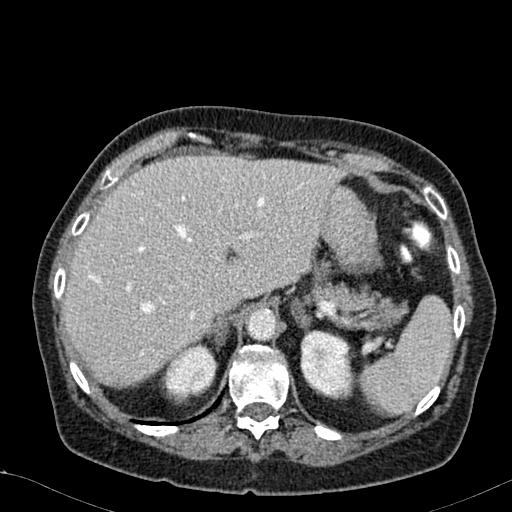
Liver; CT slice
The liver lies within x1=65, y1=156, x2=342, y2=384. 2 kidney regions are located at x1=164, y1=345, x2=215, y2=398; x1=301, y1=331, x2=353, y2=396.